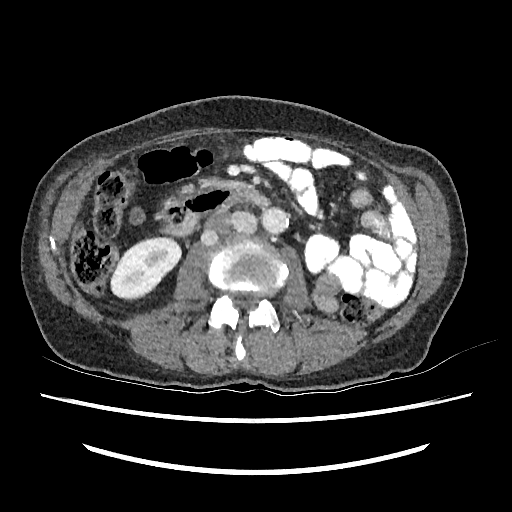
CT scan slice
Kidney: bounding box 111, 238, 180, 297.